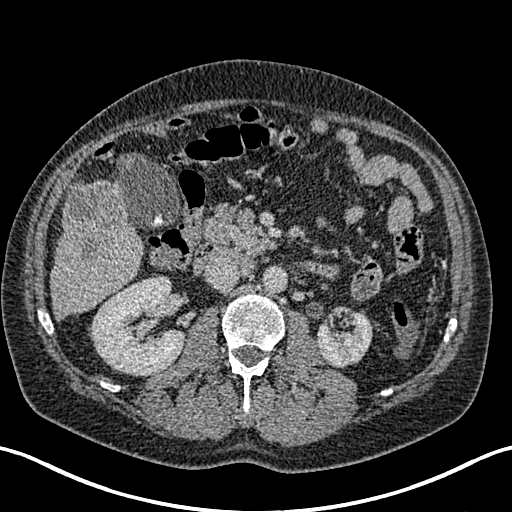
CT scan slice
kidney:
  - [x1=92, y1=277, x2=183, y2=374]
  - [x1=318, y1=313, x2=371, y2=366]
hepatic_lesion:
  - [x1=66, y1=184, x2=119, y2=261]
liver:
  - [x1=50, y1=181, x2=142, y2=320]